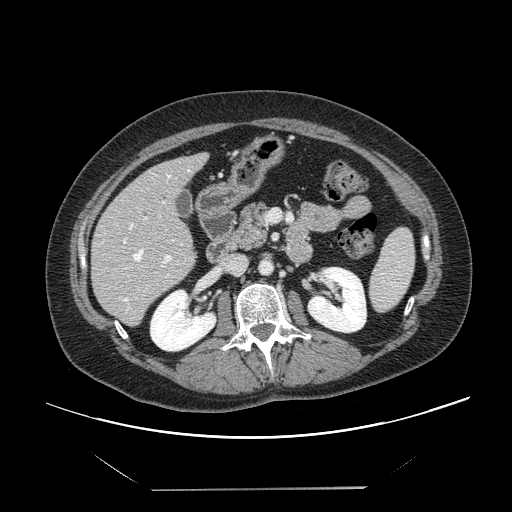

512x512 px, CT
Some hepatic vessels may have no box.
9 hepatic vessel regions appear at x1=143 y1=217 x2=147 y2=220, x1=162 y1=202 x2=164 y2=203, x1=132 y1=248 x2=143 y2=261, x1=129 y1=222 x2=134 y2=229, x1=122 y1=298 x2=127 y2=301, x1=161 y1=254 x2=171 y2=266, x1=127 y1=275 x2=129 y2=276, x1=218 y1=266 x2=221 y2=268, x1=123 y1=238 x2=126 y2=242.